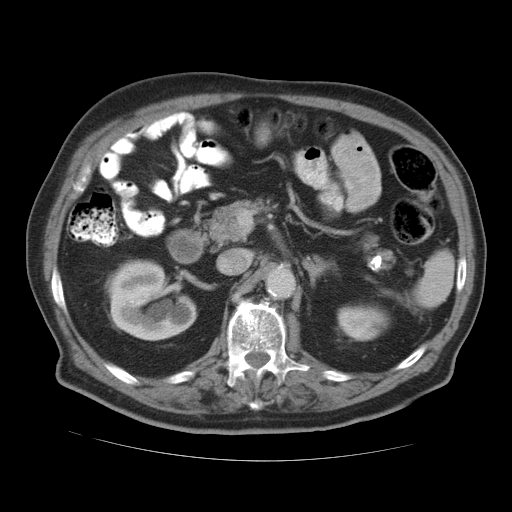
CT

Spleen at l=415, t=251, r=454, b=307.